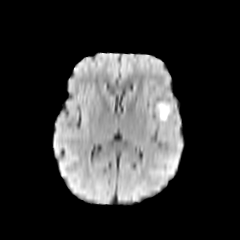
FLAIR MRI.
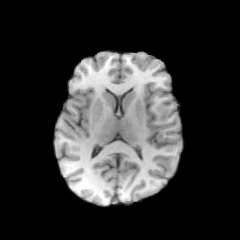
Same slice, T1-weighted MR image.
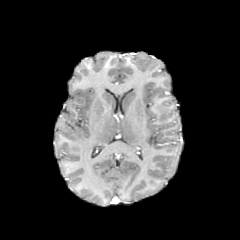
Post-contrast T1-weighted MR image.
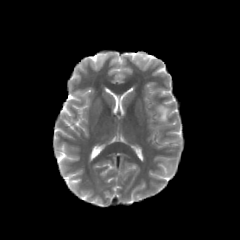
T2-weighted MRI.
The non-enhancing tumor core appears at {"x1": 161, "y1": 107, "x2": 173, "y2": 120}. The edema is at {"x1": 157, "y1": 102, "x2": 170, "y2": 114}.